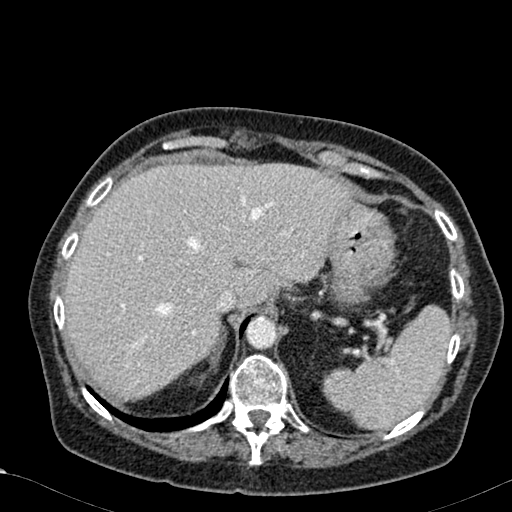 CT slice
The liver is at x1=66 y1=164 x2=348 y2=398.